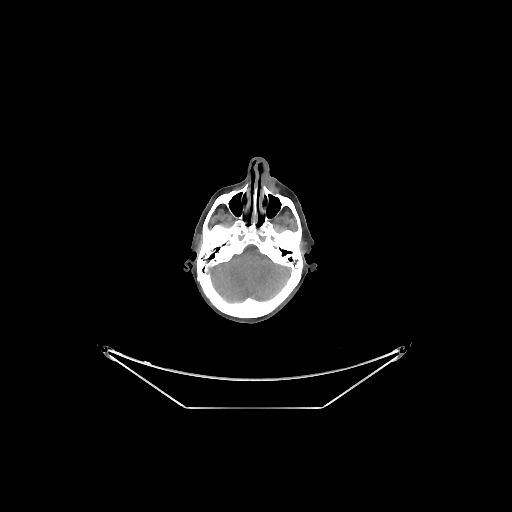
CT image. Brain: bounding box [x1=207, y1=244, x2=290, y2=302].
Bone: bounding box [x1=197, y1=184, x2=302, y2=317].